Slice 97/155 | 240x240 px
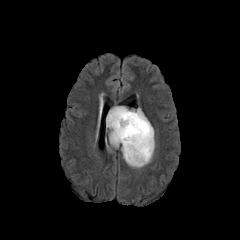
FLAIR MR.
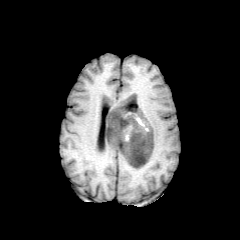
T1-weighted magnetic resonance.
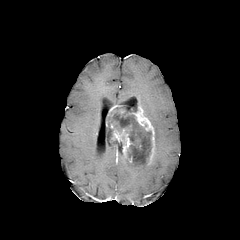
Same slice, post-contrast T1-weighted MR.
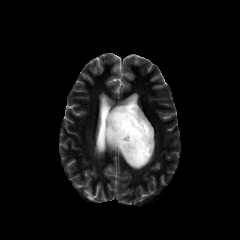
T2-weighted MRI.
{"enhancing_tumor": ["(112, 129, 130, 157)", "(132, 107, 154, 152)"], "non-enhancing_tumor_core": ["(107, 105, 152, 165)"], "edema": ["(122, 140, 155, 168)", "(105, 136, 118, 152)"]}